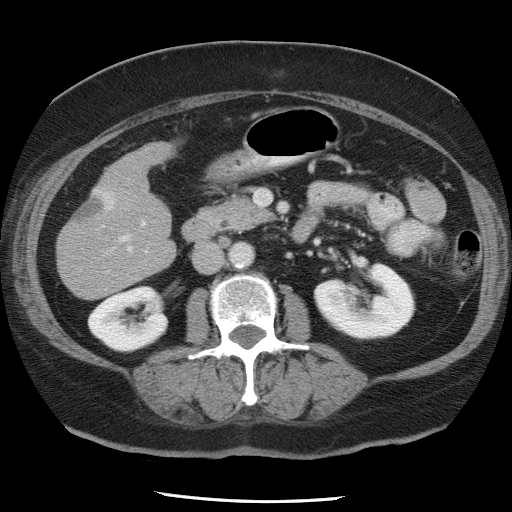
Liver, CT image
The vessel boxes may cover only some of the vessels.
Annotated regions:
* liver tumor: (left=75, top=196, right=107, bottom=220)